FLAIR MR image.
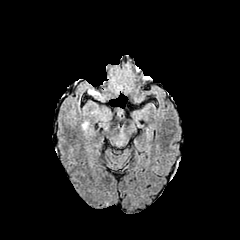
T1-weighted MRI.
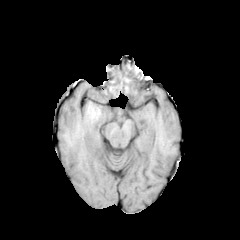
Post-contrast T1-weighted MR image.
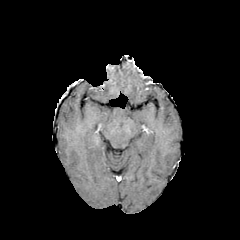
T2-weighted MRI.
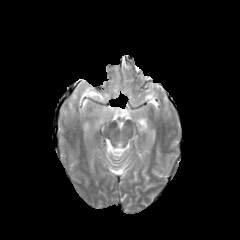
240x240, Brain
The edema is at 88,89,106,100.